Slice 46 of 155; 240x240 px; Head
FLAIR MR.
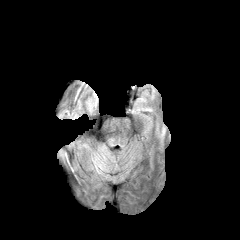
T1-weighted magnetic resonance.
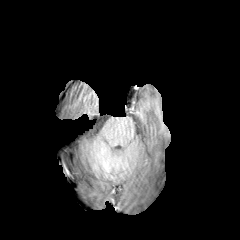
Post-contrast T1-weighted magnetic resonance.
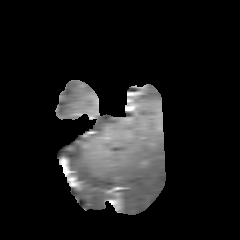
T2-weighted MRI.
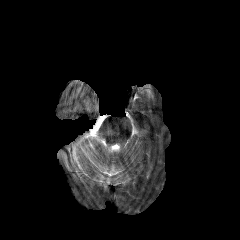
Edema — box=[59, 151, 73, 171]; box=[68, 140, 81, 152].